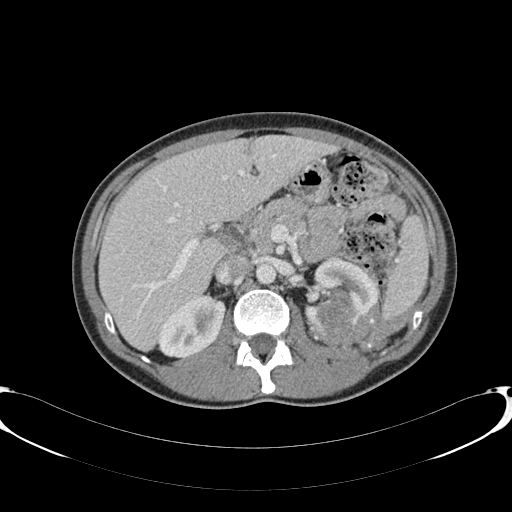 Computed tomography
Kidney — (159,297,224,356), (307,259,377,347).
Liver — (100,136,338,349).
Focal liver lesion — (248,140,254,152).